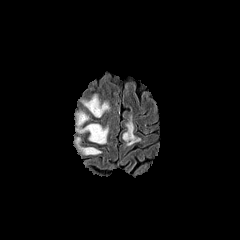
FLAIR MR image.
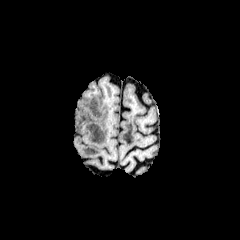
Same slice, T1-weighted MR.
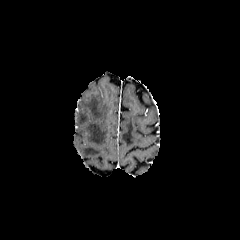
Post-contrast T1-weighted magnetic resonance of the same slice.
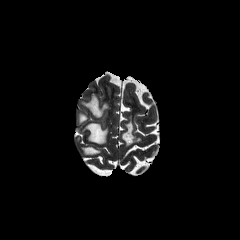
Same slice, T2-weighted MR image.
Brain
edema:
  - 75,138,100,156
  - 76,113,108,144
  - 81,94,109,117